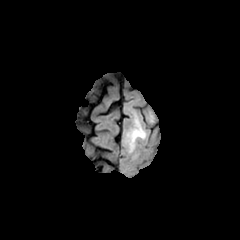
FLAIR MRI.
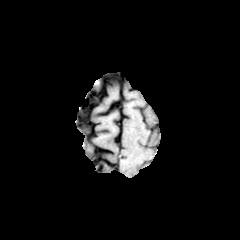
T1-weighted magnetic resonance.
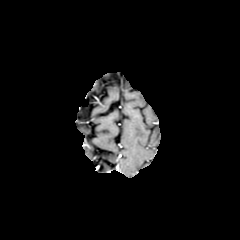
Post-contrast T1-weighted MR image.
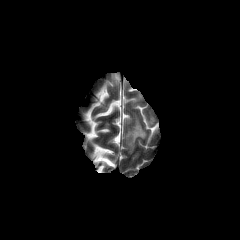
T2-weighted magnetic resonance of the same slice.
The edema is at {"x1": 124, "y1": 115, "x2": 148, "y2": 152}.